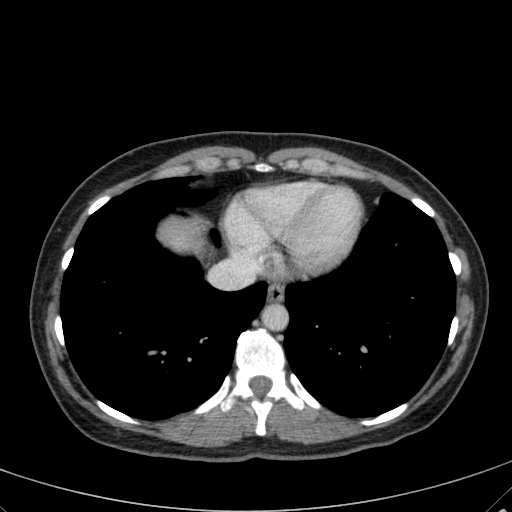

Liver; Image size 512x512; CT slice
The liver is located at 159:219:205:253.